MR image.

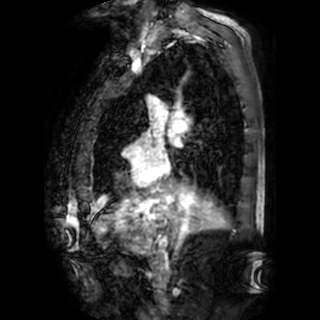 Annotated regions:
• left atrium: <bbox>172, 136, 180, 146</bbox>